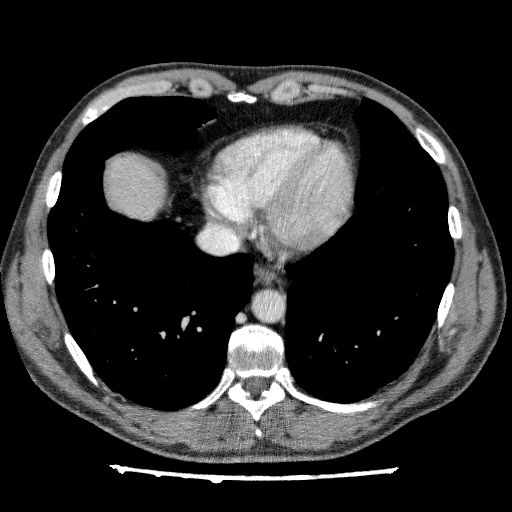 512x512 px | Liver | Computed tomography
{
  "liver": [
    "box=[105, 155, 167, 222]"
  ]
}